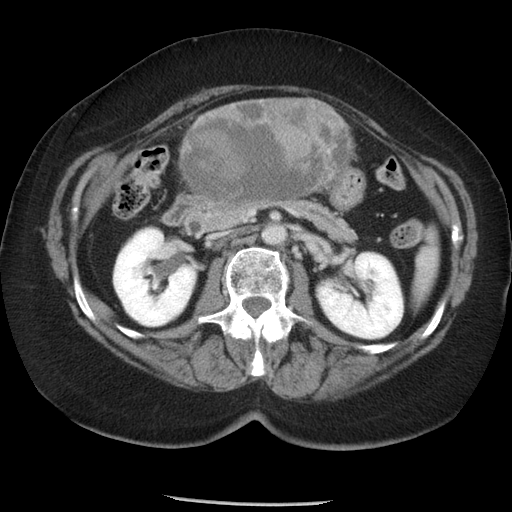
Liver | CT | Image size 512x512
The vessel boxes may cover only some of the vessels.
liver_tumor:
  - (182, 99, 349, 199)